CT. Field of view 350x350 mm.
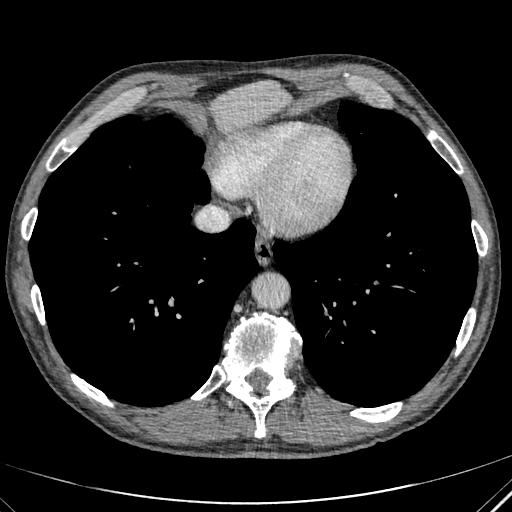 Annotated regions:
- liver: bbox(212, 81, 289, 130)